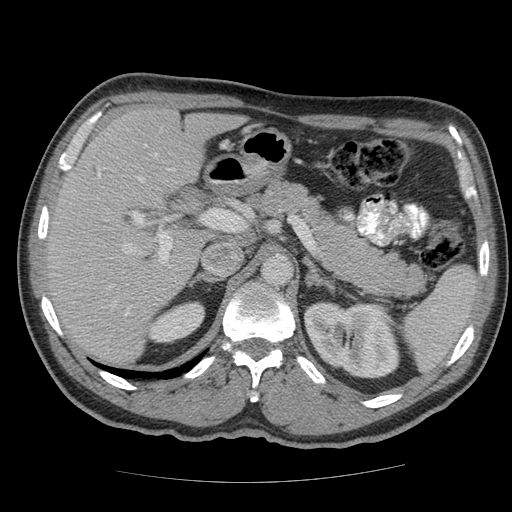

Liver; CT
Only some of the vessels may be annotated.
{"hepatic_vessel": ["left=125, top=312, right=128, bottom=316", "left=168, top=170, right=173, bottom=170", "left=140, top=252, right=144, bottom=254", "left=132, top=214, right=142, bottom=223", "left=157, top=233, right=171, bottom=261", "left=98, top=168, right=100, bottom=173", "left=144, top=145, right=145, bottom=146"]}